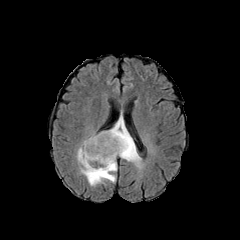
FLAIR MR image.
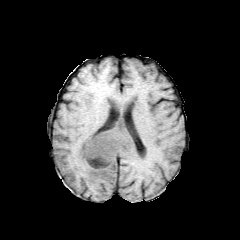
T1-weighted MR image.
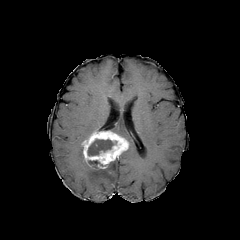
Post-contrast T1-weighted MRI of the same slice.
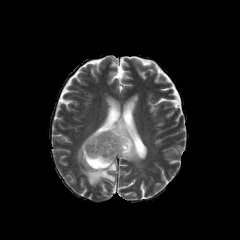
T2-weighted MRI.
2 edema regions appear at x1=76 y1=136 x2=117 y2=186, x1=110 y1=112 x2=142 y2=168. The non-enhancing tumor core is located at x1=88 y1=139 x2=113 y2=155. The enhancing tumor appears at x1=82 y1=130 x2=130 y2=168.